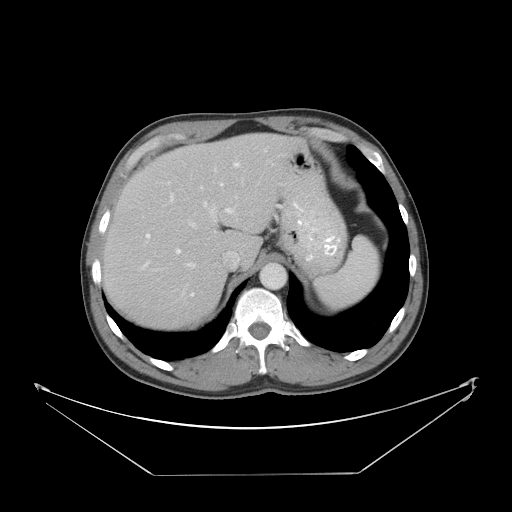 512x512 px, CT scan slice

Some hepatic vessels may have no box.
Most prominent 15 of 17 hepatic vessel regions: bounding box {"x1": 141, "y1": 261, "x2": 148, "y2": 269}, {"x1": 170, "y1": 193, "x2": 173, "y2": 201}, {"x1": 204, "y1": 202, "x2": 207, "y2": 206}, {"x1": 209, "y1": 208, "x2": 214, "y2": 215}, {"x1": 182, "y1": 290, "x2": 183, "y2": 295}, {"x1": 187, "y1": 263, "x2": 194, "y2": 267}, {"x1": 220, "y1": 183, "x2": 222, "y2": 185}, {"x1": 188, "y1": 220, "x2": 197, "y2": 227}, {"x1": 213, "y1": 218, "x2": 216, "y2": 221}, {"x1": 146, "y1": 234, "x2": 149, "y2": 237}, {"x1": 191, "y1": 292, "x2": 193, "y2": 295}, {"x1": 225, "y1": 208, "x2": 232, "y2": 212}, {"x1": 214, "y1": 167, "x2": 216, "y2": 172}, {"x1": 233, "y1": 163, "x2": 239, "y2": 166}, {"x1": 176, "y1": 249, "x2": 180, "y2": 253}.